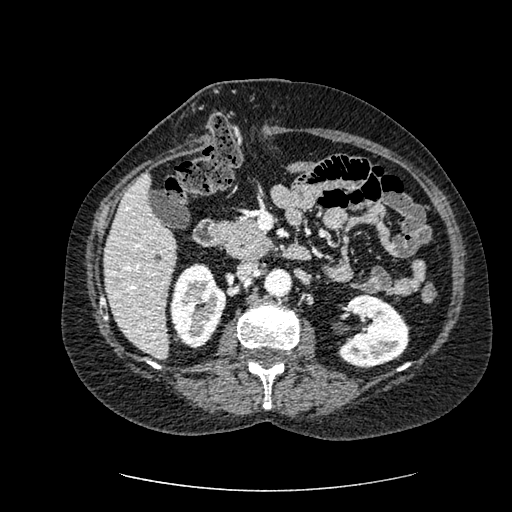

Liver. CT slice. <segmentation>
  <hepatic_lesion>{"x1": 154, "y1": 254, "x2": 161, "y2": 261}</hepatic_lesion>
  <kidney>{"x1": 340, "y1": 295, "x2": 407, "y2": 366}, {"x1": 171, "y1": 265, "x2": 225, "y2": 346}</kidney>
  <liver>{"x1": 104, "y1": 172, "x2": 175, "y2": 357}</liver>
</segmentation>